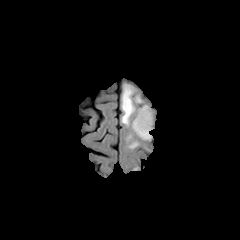
FLAIR MRI.
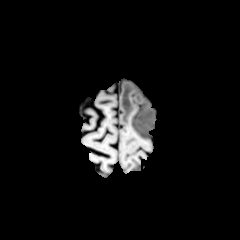
T1-weighted magnetic resonance of the same slice.
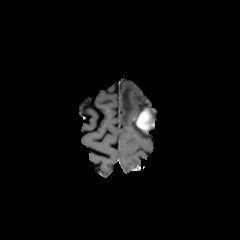
Post-contrast T1-weighted magnetic resonance.
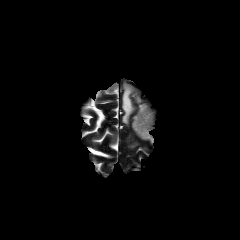
Same slice, T2-weighted MRI.
Head
Enhancing tumor — rect(132, 108, 154, 133).
Edema — rect(121, 83, 135, 125); rect(134, 94, 142, 103); rect(132, 121, 151, 139).